FLAIR magnetic resonance.
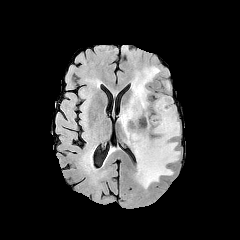
T1-weighted MRI.
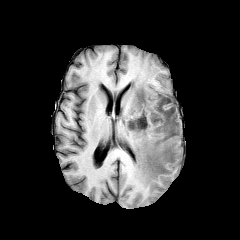
Post-contrast T1-weighted MR.
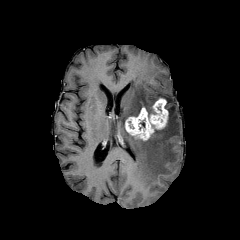
T2-weighted MRI.
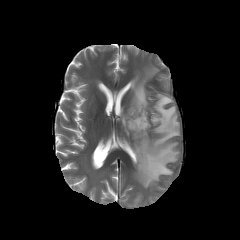
enhancing tumor: (125, 98, 168, 140) | non-enhancing tumor core: (138, 118, 145, 128), (151, 105, 175, 134), (128, 96, 146, 117), (146, 105, 156, 117) | edema: (118, 66, 179, 188), (165, 96, 173, 107)